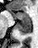
Hippocampus; MRI slice
The anterior hippocampus is located at <bbox>13, 12, 30, 19</bbox>. The posterior hippocampus appears at <bbox>18, 20, 30, 34</bbox>.